Abdomen. Slice index 96. CT image. Image width 500 mm. 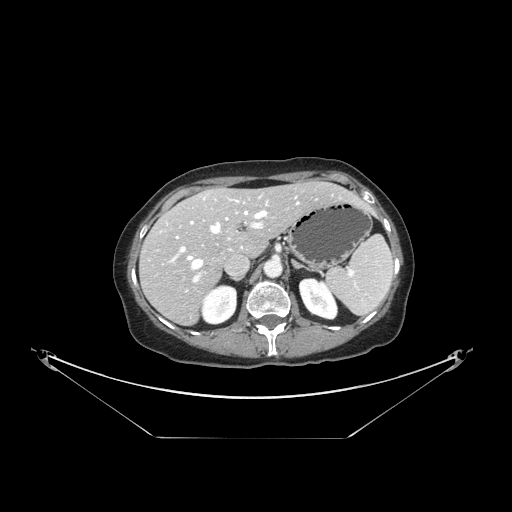
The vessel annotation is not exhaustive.
Hepatic vessel at rect(253, 223, 260, 227); rect(211, 224, 218, 232); rect(255, 211, 265, 217); rect(181, 247, 184, 250); rect(194, 276, 197, 280).